FLAIR MRI.
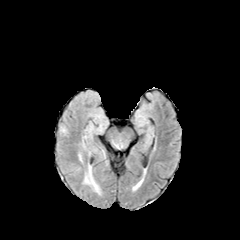
T1-weighted MR.
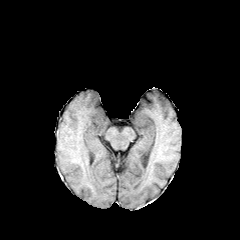
Post-contrast T1-weighted MRI.
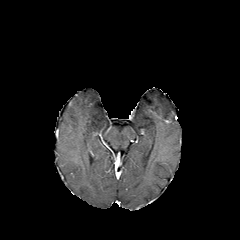
T2-weighted MR image.
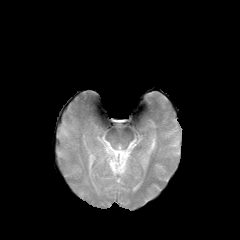
Brain, Image size 240x240
Edema: bounding box rect(84, 163, 101, 194).